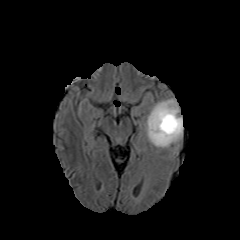
FLAIR MR.
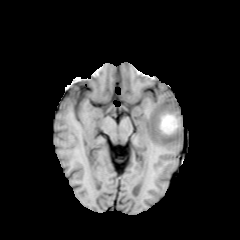
Same slice, T1-weighted MRI.
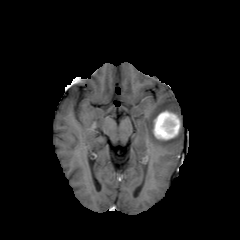
Post-contrast T1-weighted magnetic resonance of the same slice.
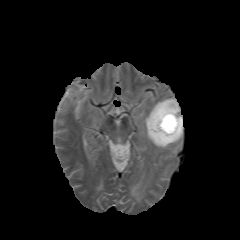
T2-weighted MR image of the same slice.
Brain
Edema: bounding box left=138, top=96, right=183, bottom=153.
Enhancing tumor: bounding box left=159, top=114, right=177, bottom=134.
Non-enhancing tumor core: bounding box left=153, top=101, right=179, bottom=137.